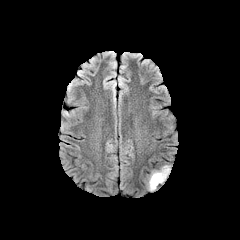
FLAIR MR image.
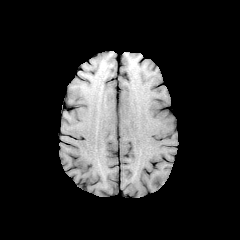
T1-weighted MR image.
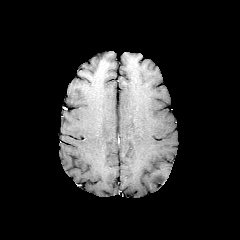
Same slice, post-contrast T1-weighted magnetic resonance.
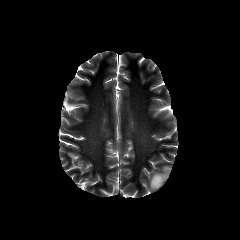
Same slice, T2-weighted MR.
Head | 240x240 px
The edema appears at (left=147, top=165, right=171, bottom=190).